CT scan slice, Liver, Field of view 379x379 mm

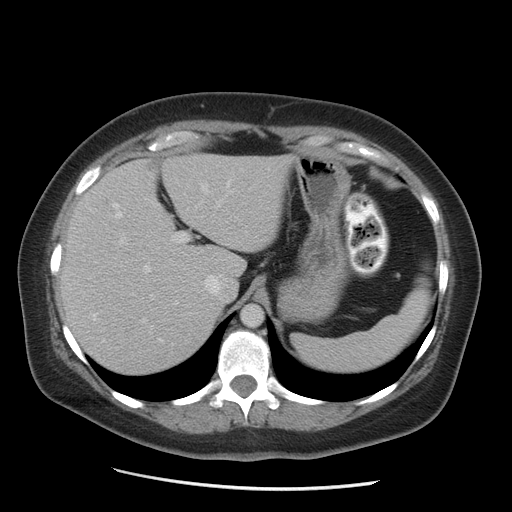

The hepatic lesion is at 145, 155, 163, 172. The liver is at 58, 154, 290, 373.